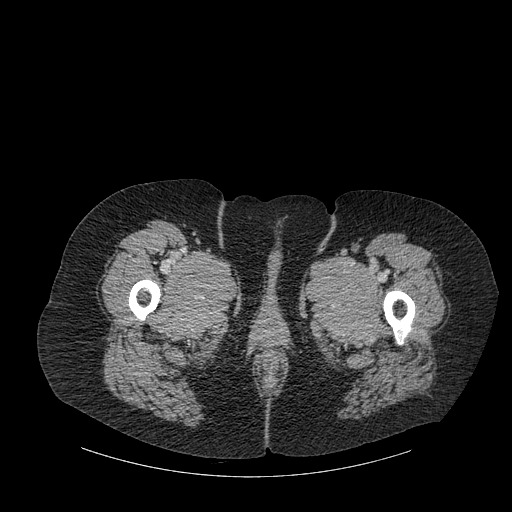
CT scan slice.

Annotated regions:
- bone: rect(129, 280, 160, 321); rect(383, 291, 414, 344)